Slice index 592. CT.
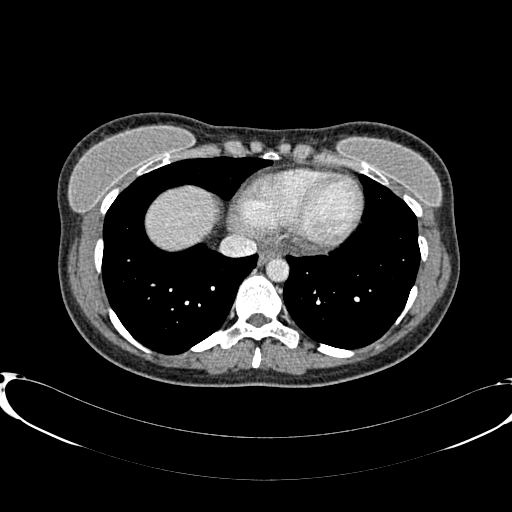 liver:
  - [x1=147, y1=187, x2=216, y2=249]